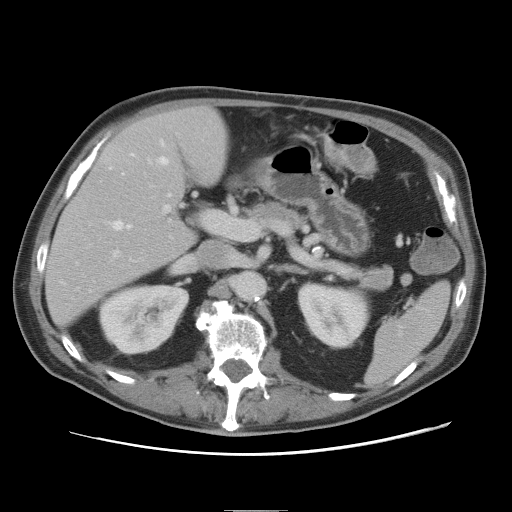 CT scan slice | Liver | 512x512 px

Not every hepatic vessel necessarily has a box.
Annotated regions:
• hepatic vessel: (161, 141, 164, 145), (113, 221, 130, 229), (62, 282, 64, 283), (169, 194, 171, 196), (169, 219, 171, 221), (132, 154, 134, 155), (113, 251, 119, 256), (149, 161, 151, 163), (164, 206, 171, 212), (159, 157, 167, 164)